CT scan slice | 512x512 | Liver
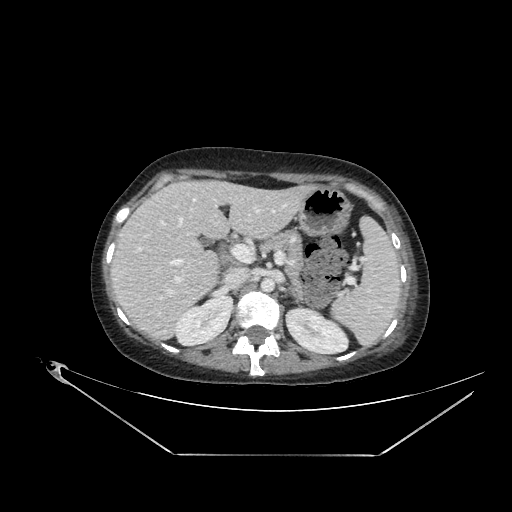

The liver is at <bbox>111, 182, 309, 340</bbox>. 2 kidney regions appear at <bbox>286, 309, 347, 353</bbox>, <bbox>174, 296, 232, 345</bbox>.